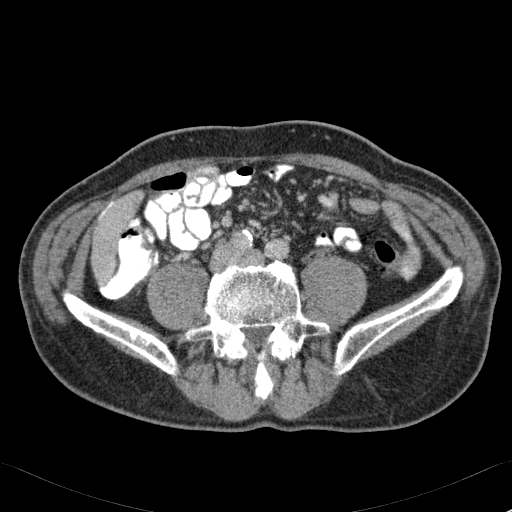 CT image | Image size 512x512
Liver at [92, 204, 131, 280], [126, 192, 141, 204].